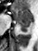 Hippocampus, Magnetic resonance
The posterior hippocampus is bounded by {"x1": 18, "y1": 23, "x2": 29, "y2": 32}. The anterior hippocampus is at {"x1": 11, "y1": 7, "x2": 30, "y2": 22}.